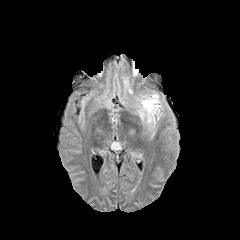
FLAIR magnetic resonance.
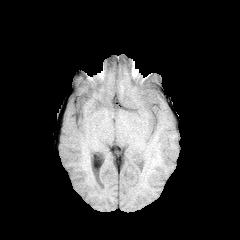
T1-weighted MRI of the same slice.
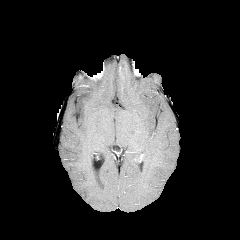
Post-contrast T1-weighted MR.
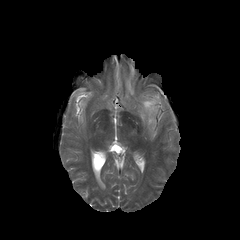
T2-weighted MRI.
Segmented structures:
* edema: <bbox>136, 91, 161, 126</bbox>